Slice index 107, Image width 240 mm
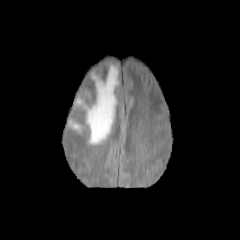
FLAIR MR image.
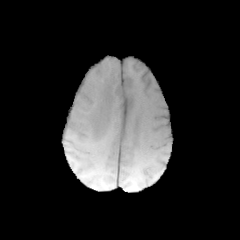
T1-weighted MR image.
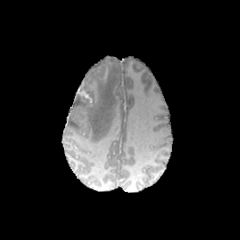
Post-contrast T1-weighted MR.
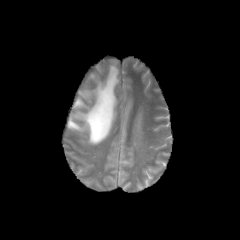
Same slice, T2-weighted MRI.
edema: l=67, t=64, r=118, b=144 | non-enhancing tumor core: l=77, t=86, r=95, b=105